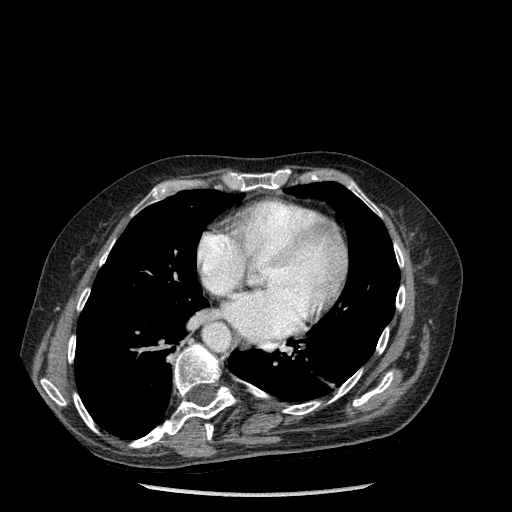
Computed tomography
lung: bbox(74, 189, 241, 439); bbox(228, 181, 399, 401) | [15/17] bone: bbox(376, 327, 388, 353); bbox(329, 369, 362, 402); bbox(394, 243, 404, 267); bbox(73, 393, 97, 432); bbox(243, 382, 267, 397); bbox(227, 170, 289, 190); bbox(99, 240, 114, 265); bbox(41, 379, 66, 405); bbox(77, 288, 89, 310); bbox(283, 401, 320, 414); bbox(396, 285, 405, 310); bbox(353, 372, 393, 406); bbox(131, 188, 159, 215); bbox(129, 343, 236, 447); bbox(348, 182, 381, 216)